CT image.

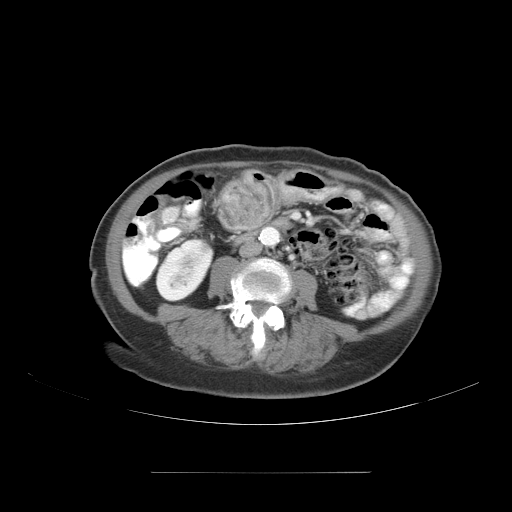

Colon tumor: bounding box (219,169,306,227).